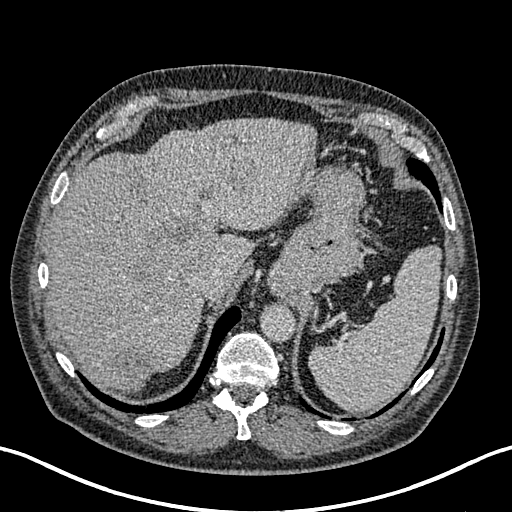 Computed tomography.

<segmentation>
  <liver>region(184, 269, 193, 280); region(50, 118, 315, 389)</liver>
  <liver_lesion>region(196, 185, 214, 203); region(118, 342, 163, 378); region(131, 215, 212, 311); region(224, 156, 260, 189)</liver_lesion>
</segmentation>